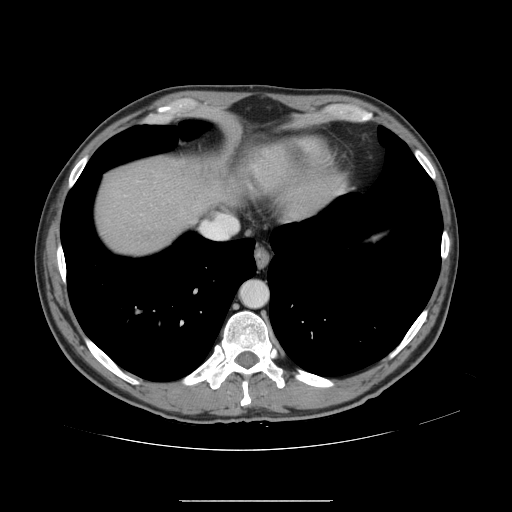

Abdomen; CT
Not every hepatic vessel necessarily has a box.
Hepatic vessel at 204 215 234 236.